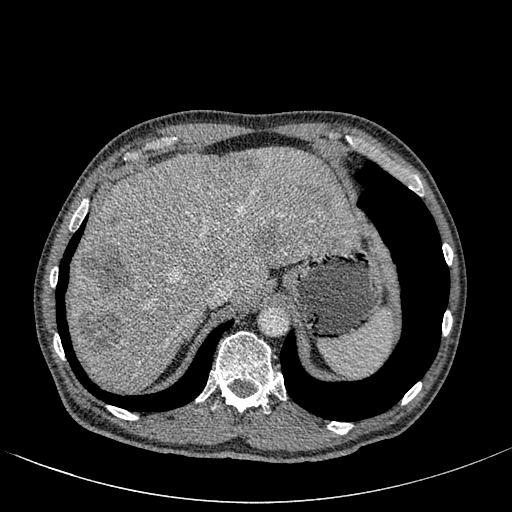

Abdomen | CT
Liver = <bbox>70, 147, 360, 391</bbox>.
Hepatic lesion = <bbox>107, 217, 117, 226</bbox>, <bbox>207, 161, 234, 187</bbox>, <bbox>240, 153, 259, 174</bbox>, <bbox>214, 248, 224, 263</bbox>, <bbox>77, 311, 124, 355</bbox>, <bbox>256, 225, 285, 252</bbox>, <bbox>303, 186, 333, 213</bbox>, <bbox>83, 243, 133, 295</bbox>.